CT slice 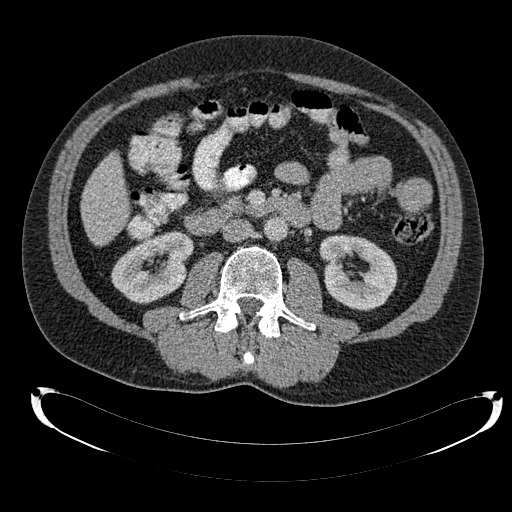 Annotated regions:
* liver: 82 154 129 245
* kidney: 112 232 191 302, 320 236 396 309